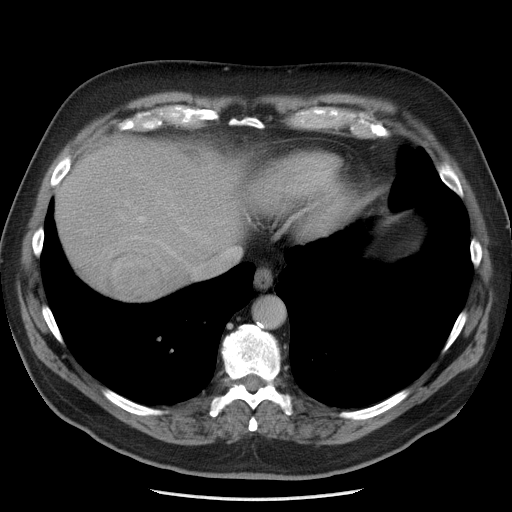

Image size 512x512 | Abdomen | Computed tomography

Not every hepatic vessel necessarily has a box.
Segmented structures:
* hepatic vessel (top 15 of 18): region(138, 216, 144, 222); region(164, 268, 168, 269); region(179, 258, 181, 260); region(117, 249, 120, 252); region(176, 217, 189, 232); region(191, 262, 229, 278); region(194, 231, 200, 234); region(168, 208, 171, 215); region(227, 249, 229, 250); region(131, 235, 138, 239); region(164, 246, 174, 254); region(119, 214, 125, 221); region(145, 238, 147, 240); region(134, 207, 136, 212); region(208, 239, 210, 243)
* liver tumor: region(104, 250, 165, 300)